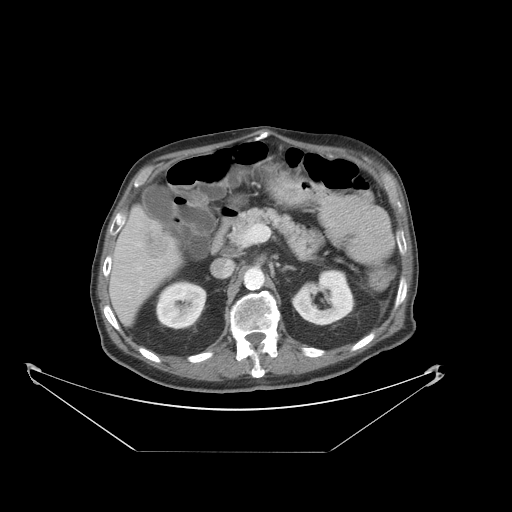
Abdomen; CT scan slice

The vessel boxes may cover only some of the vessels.
{"liver_tumor": ["143,228,169,259"], "hepatic_vessel": ["139,268,141,269", "138,245,140,246", "243,224,260,243", "141,283,142,284"]}